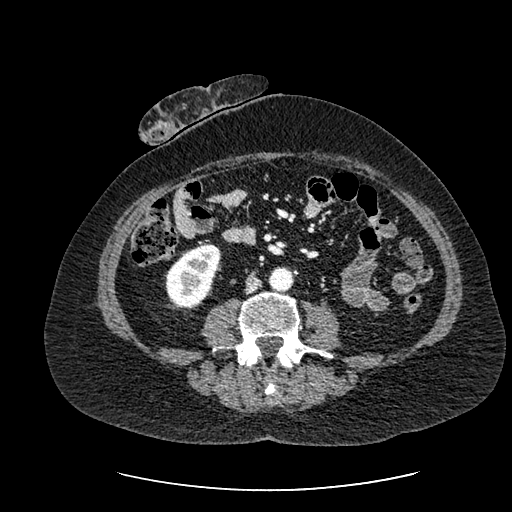

CT slice.

Segmented structures:
• kidney: left=166, top=245, right=219, bottom=307